Slice 83/113, CT
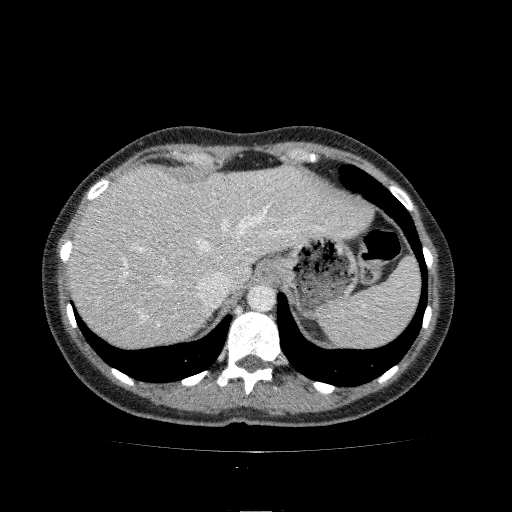 Liver at region(68, 165, 372, 347).